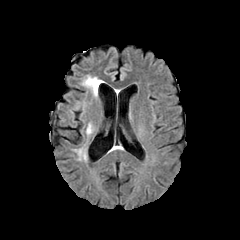
FLAIR MRI.
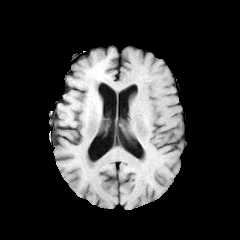
T1-weighted MRI.
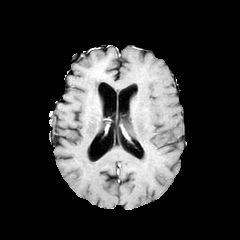
Post-contrast T1-weighted MR.
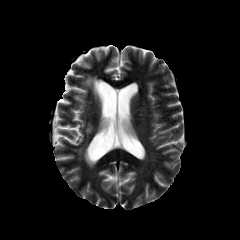
T2-weighted magnetic resonance of the same slice.
Brain
3 edema regions are bounded by l=74, t=144, r=87, b=161; l=85, t=123, r=94, b=137; l=81, t=75, r=103, b=99.